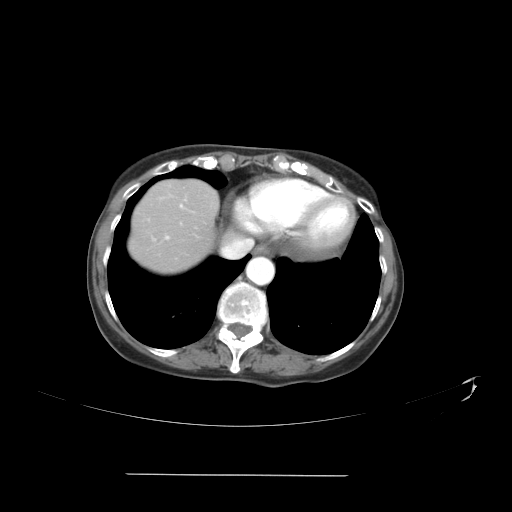 CT scan slice | 512x512

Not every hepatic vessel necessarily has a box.
Hepatic vessel = 180, 205, 182, 207; 165, 236, 169, 239.